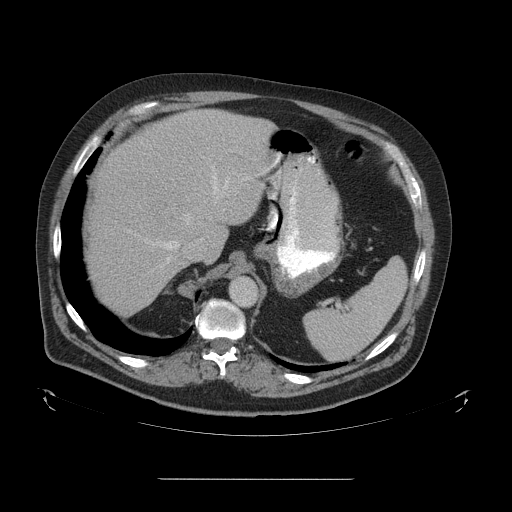 Abdomen; Computed tomography

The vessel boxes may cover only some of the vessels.
hepatic_vessel:
  - (x1=209, y1=218, x2=211, y2=219)
  - (x1=144, y1=238, x2=203, y2=265)
  - (x1=227, y1=194, x2=228, y2=196)
  - (x1=183, y1=213, x2=192, y2=224)
  - (x1=211, y1=165, x2=229, y2=196)
  - (x1=213, y1=200, x2=215, y2=203)
  - (x1=161, y1=256, x2=170, y2=266)